Abdomen, Computed tomography, 512x512

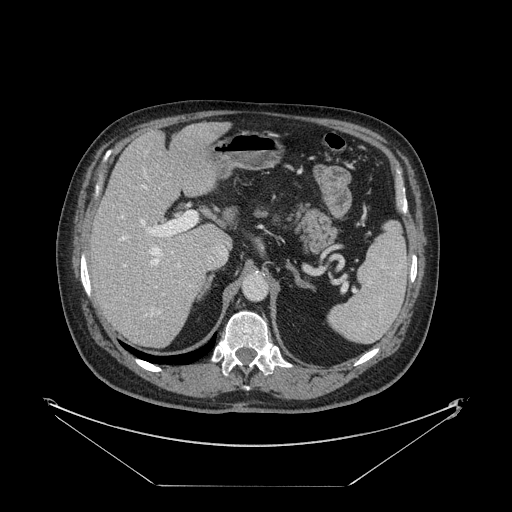
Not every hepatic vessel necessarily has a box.
Hepatic vessel — left=150, top=225, right=158, bottom=232; left=119, top=237, right=125, bottom=239; left=151, top=308, right=155, bottom=315; left=141, top=219, right=144, bottom=223.